CT slice | Image size 512x512 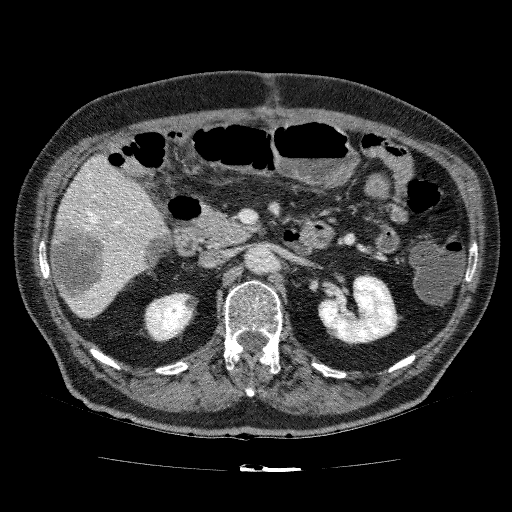
kidney: bbox=[319, 275, 396, 343]; bbox=[145, 292, 192, 340] | focal liver lesion: bbox=[140, 229, 170, 268]; bbox=[50, 221, 115, 301] | liver: bbox=[56, 153, 169, 318]